FLAIR MR image.
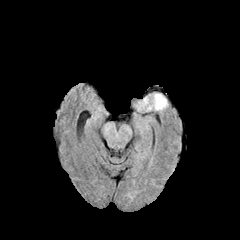
T1-weighted MR.
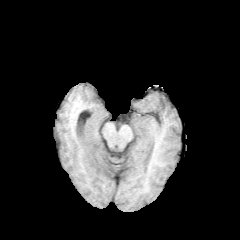
Post-contrast T1-weighted MR.
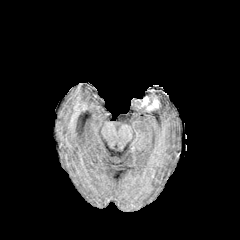
T2-weighted MR.
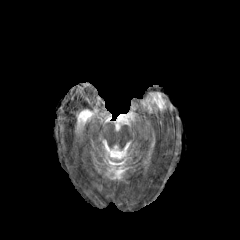
Brain
Edema: bounding box l=138, t=93, r=168, b=110.